Image size 512x512, Slice 308/565, CT image 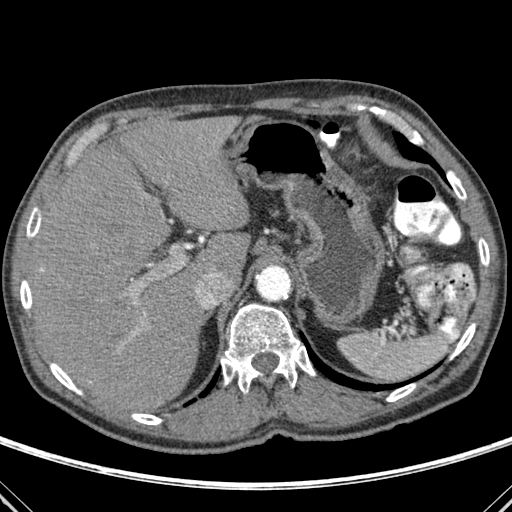 10 bone regions appear at [x1=478, y1=238, x2=489, y2=266], [x1=386, y1=383, x2=415, y2=401], [x1=220, y1=304, x2=315, y2=392], [x1=447, y1=171, x2=466, y2=199], [x1=450, y1=323, x2=475, y2=359], [x1=50, y1=363, x2=81, y2=394], [x1=27, y1=208, x2=40, y2=237], [x1=131, y1=413, x2=161, y2=424], [x1=411, y1=131, x2=423, y2=144], [x1=20, y1=280, x2=31, y2=309]. 3 lung regions appear at [x1=300, y1=333, x2=439, y2=390], [x1=200, y1=369, x2=219, y2=396], [x1=393, y1=132, x2=446, y2=182]. 2 liver regions are bounded by [x1=198, y1=232, x2=250, y2=283], [x1=26, y1=116, x2=249, y2=410].